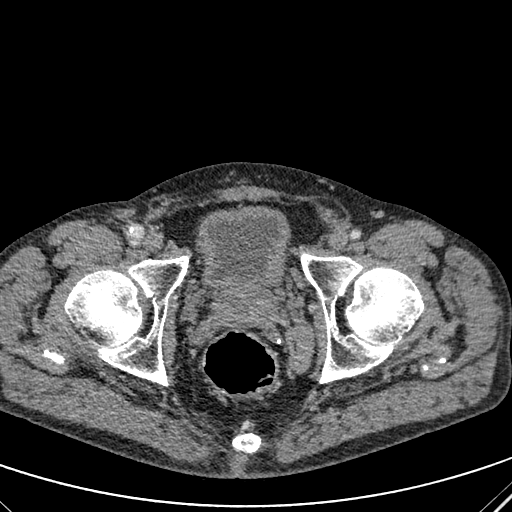

512x512 px; Computed tomography; Pelvis

urinary bladder: [x1=209, y1=213, x2=279, y2=287]